FLAIR MR.
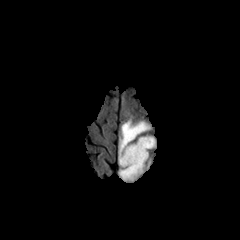
T1-weighted MR image.
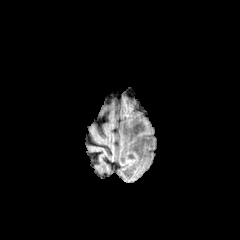
Post-contrast T1-weighted MR.
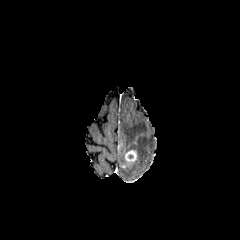
T2-weighted MRI.
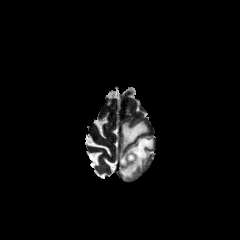
Head. Image size 240x240.
The enhancing tumor is bounded by region(124, 150, 136, 165). The edema is located at region(118, 119, 155, 180).